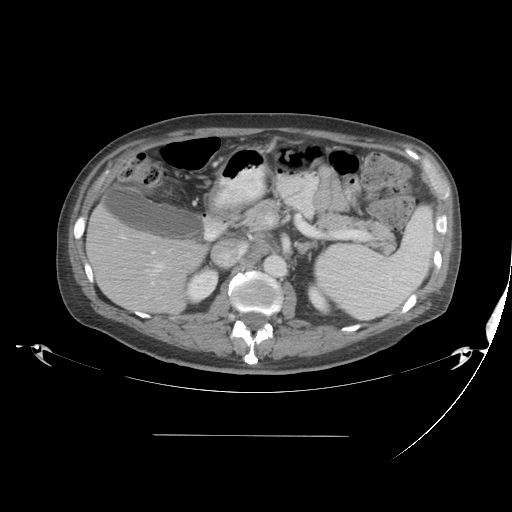
CT; Liver; 512x512

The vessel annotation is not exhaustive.
hepatic_vessel:
  - [146, 261, 165, 276]
  - [151, 250, 155, 254]
  - [116, 234, 126, 239]
  - [151, 280, 154, 284]